FLAIR magnetic resonance.
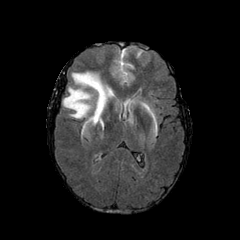
T1-weighted MRI.
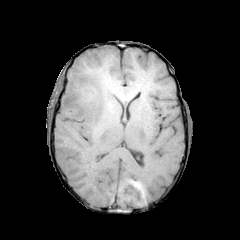
Post-contrast T1-weighted MRI.
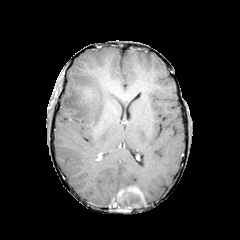
T2-weighted MR image.
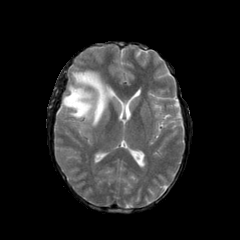
Image size 240x240
<segmentation>
  <edema>(left=62, top=71, right=114, bottom=126)</edema>
</segmentation>